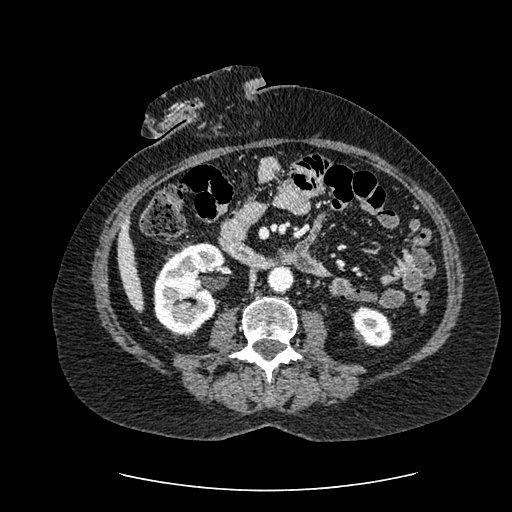 Abdomen. CT image. 2 kidney regions are bounded by (left=353, top=308, right=391, bottom=345), (left=154, top=244, right=223, bottom=334). The liver lies within (left=117, top=218, right=142, bottom=310).